Slice 392/536, CT image
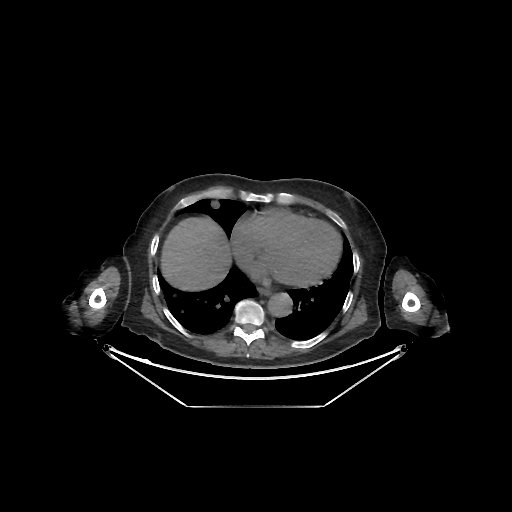

<segmentation>
  <lung>bbox(275, 232, 353, 340); bbox(175, 199, 250, 238); bbox(157, 265, 257, 334)</lung>
  <liver>bbox(161, 218, 231, 289)</liver>
  <bone>bbox(234, 300, 265, 344); bbox(402, 292, 420, 311); bbox(151, 236, 158, 254); bbox(164, 309, 187, 335); bbox(291, 334, 325, 347); bbox(245, 194, 273, 201); bbox(353, 253, 359, 271); bbox(89, 288, 106, 309); bbox(343, 294, 352, 310); bbox(153, 276, 159, 293)</bone>
</segmentation>